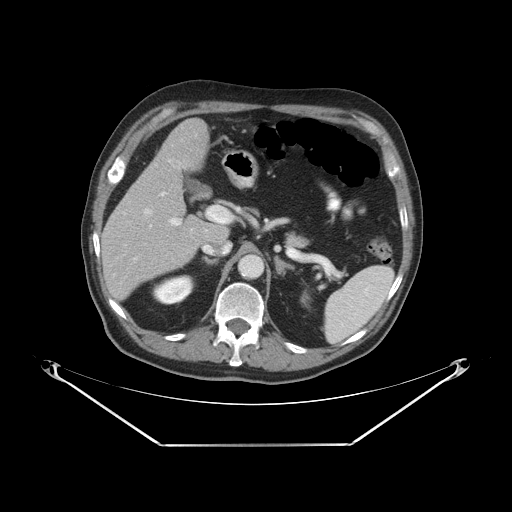

Liver; Computed tomography
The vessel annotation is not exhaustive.
* hepatic vessel: {"x1": 194, "y1": 132, "x2": 196, "y2": 137}, {"x1": 132, "y1": 256, "x2": 138, "y2": 262}, {"x1": 143, "y1": 208, "x2": 152, "y2": 216}, {"x1": 150, "y1": 225, "x2": 152, "y2": 226}, {"x1": 163, "y1": 217, "x2": 181, "y2": 226}, {"x1": 167, "y1": 158, "x2": 188, "y2": 168}, {"x1": 159, "y1": 191, "x2": 167, "y2": 196}